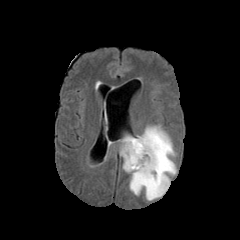
FLAIR MR.
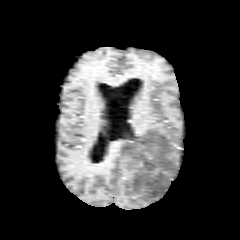
T1-weighted magnetic resonance.
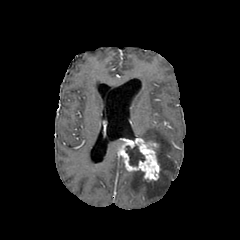
Same slice, post-contrast T1-weighted MR.
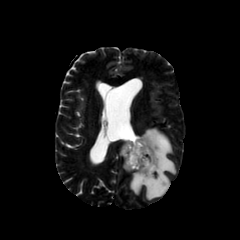
Same slice, T2-weighted MR image.
Head
{
  "edema": [
    "l=122, t=126, r=176, b=201"
  ],
  "enhancing_tumor": [
    "l=120, t=136, r=160, b=181"
  ],
  "non-enhancing_tumor_core": [
    "l=126, t=146, r=144, b=165",
    "l=138, t=171, r=160, b=183"
  ]
}